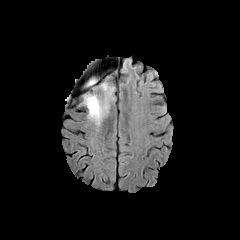
FLAIR magnetic resonance.
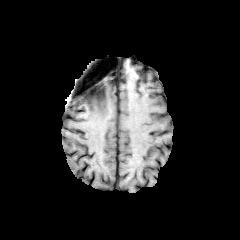
T1-weighted magnetic resonance.
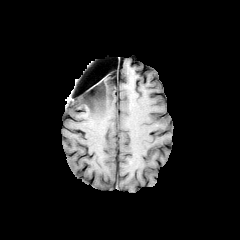
Post-contrast T1-weighted MR image.
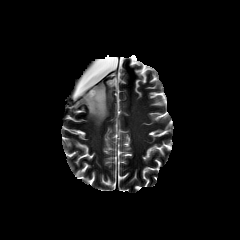
T2-weighted MR.
Head
The non-enhancing tumor core is at box(84, 82, 104, 103). 2 edema regions are located at box(86, 78, 97, 87); box(82, 80, 114, 125).